Slice index 612, Computed tomography

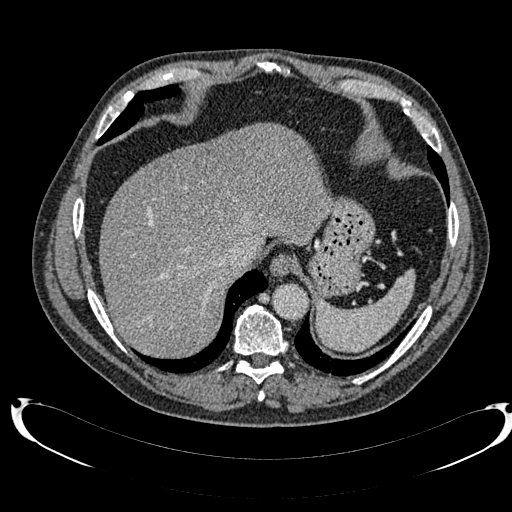

liver:
  - region(100, 124, 329, 358)
focal_liver_lesion:
  - region(143, 132, 256, 220)